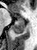 MR image. Medial temporal lobe. Image size 37x50.

The anterior hippocampus appears at <bbox>18, 18, 24, 20</bbox>. The posterior hippocampus is at <bbox>11, 21, 24, 34</bbox>.